Field of view 411x411 mm; Computed tomography; Slice 3 of 574

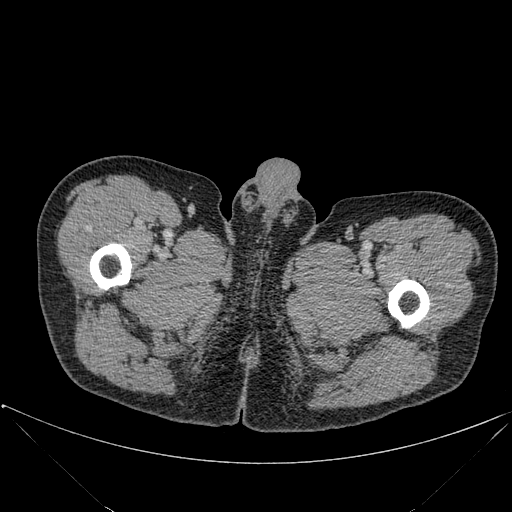

2 bone regions are located at (90, 243, 131, 289), (388, 279, 429, 328).